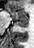

34x48 px, MR

anterior hippocampus: {"x1": 6, "y1": 8, "x2": 27, "y2": 20} | posterior hippocampus: {"x1": 16, "y1": 21, "x2": 27, "y2": 27}